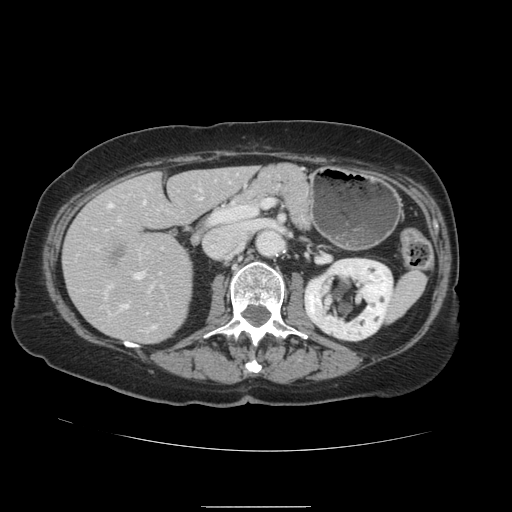
512x512 px. Liver. Computed tomography.

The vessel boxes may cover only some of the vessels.
Hepatic vessel — (107, 203, 111, 207), (133, 274, 141, 278), (197, 198, 200, 199), (119, 305, 127, 308), (142, 201, 144, 203).
Liver tumor — (112, 249, 123, 260).